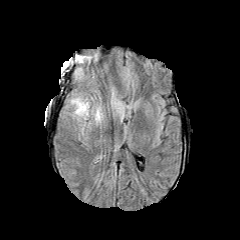
FLAIR MR.
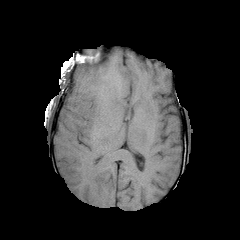
T1-weighted magnetic resonance.
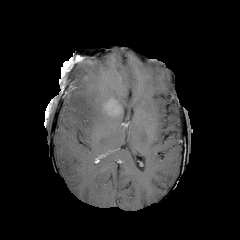
Post-contrast T1-weighted MRI of the same slice.
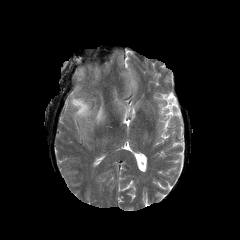
T2-weighted magnetic resonance.
Edema at box(91, 106, 103, 123); box(70, 97, 90, 120); box(74, 68, 83, 77).
Enhancing tumor at box(102, 98, 122, 115).